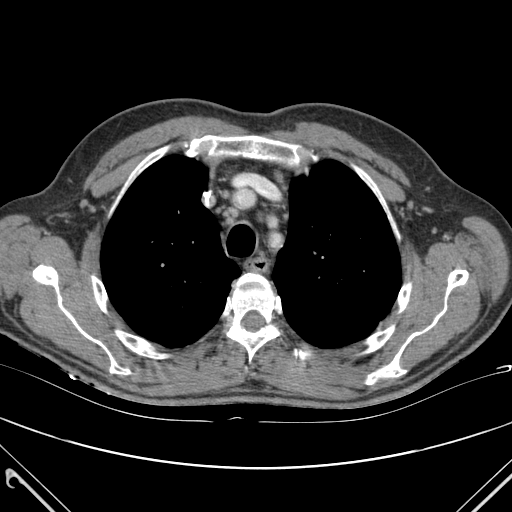

CT image.
bone: <bbox>398, 283, 411, 311</bbox>, <bbox>366, 326, 394, 352</bbox>, <bbox>116, 330, 164, 358</bbox>, <bbox>224, 273, 281, 360</bbox>, <bbox>295, 350, 308, 358</bbox>, <bbox>366, 270, 468, 384</bbox>, <bbox>33, 265, 130, 374</bbox>, <bbox>129, 147, 167, 180</bbox>, <bbox>184, 135, 305, 163</bbox>, <bbox>355, 167, 385, 207</bbox>, <bbox>92, 276, 106, 312</bbox> | lung: <bbox>272, 160, 400, 347</bbox>, <bbox>100, 155, 240, 347</bbox>